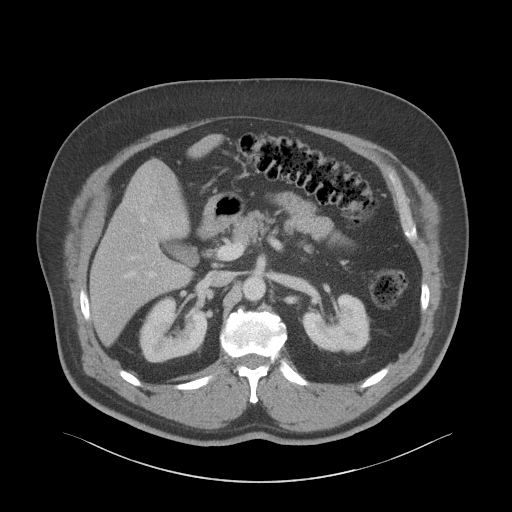
Abdomen, CT scan slice, Image size 512x512
Kidney = box(303, 295, 368, 350); box(141, 299, 206, 361).
Liver = box(91, 163, 188, 340); box(197, 140, 214, 153).